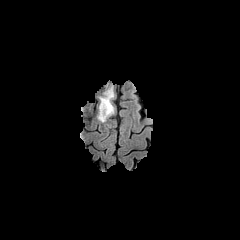
FLAIR MR image.
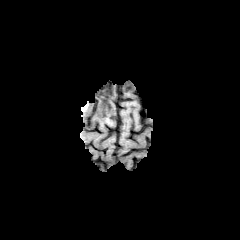
T1-weighted magnetic resonance of the same slice.
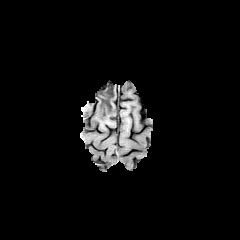
Same slice, post-contrast T1-weighted magnetic resonance.
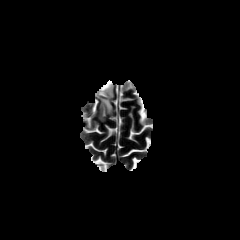
T2-weighted MRI of the same slice.
Head; Image size 240x240
The edema is at <bbox>95, 85, 115, 125</bbox>.